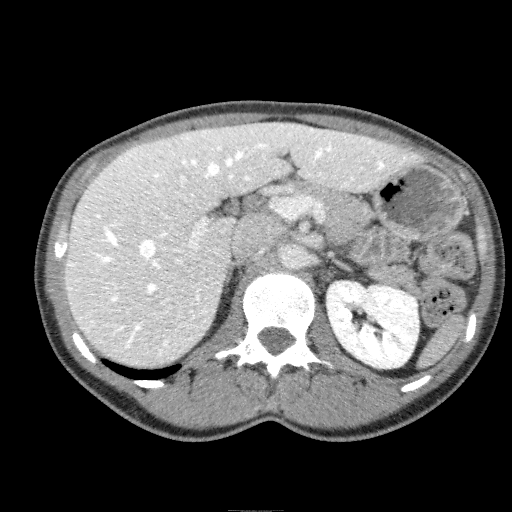

CT slice | Liver

kidney: 327 281 418 367 | liver: 64 121 419 367